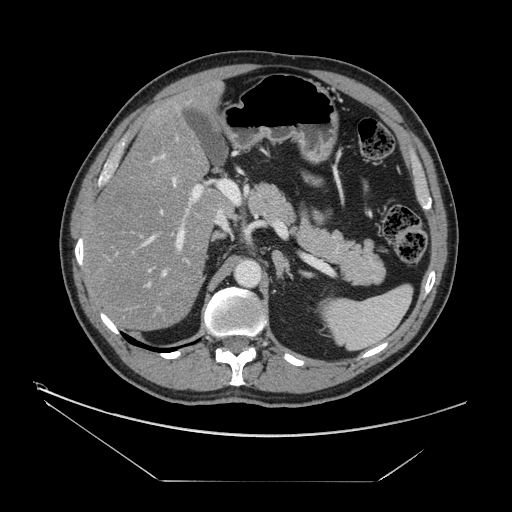

CT; Abdomen

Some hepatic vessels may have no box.
7 hepatic vessel regions appear at 177,230,184,248; 218,210,221,213; 173,180,175,184; 161,155,163,157; 163,272,165,274; 148,284,149,285; 146,237,152,242.